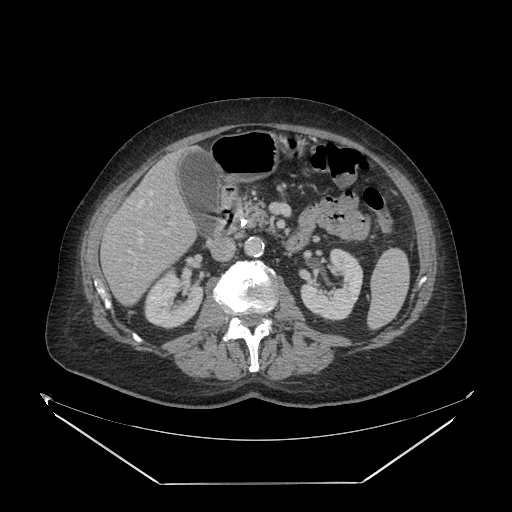
CT image | Abdomen | Image size 512x512
pancreas: <box>245,202,271,231</box>